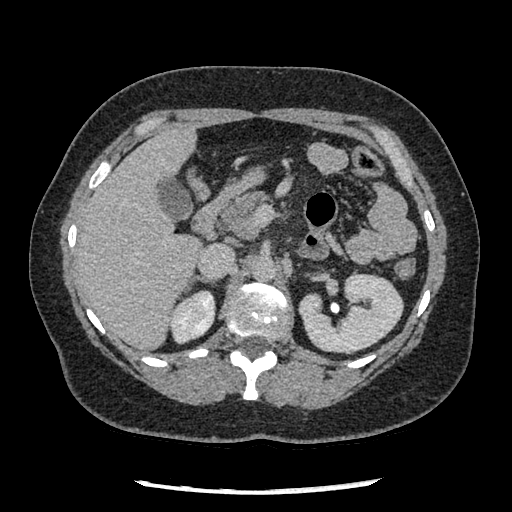

CT
Pancreas: region(222, 192, 264, 237).